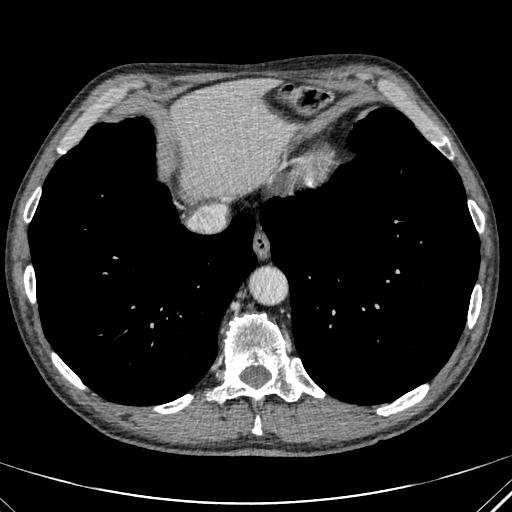 Image size 512x512; CT scan slice
The liver appears at (171, 79, 293, 194).